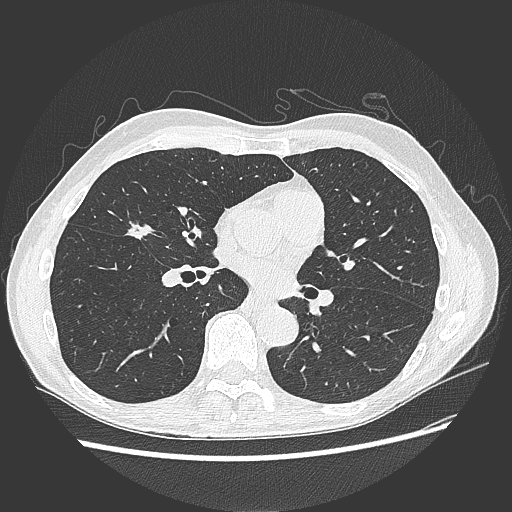 CT slice
Segmented structures:
• lung tumor: (124,221,150,239)